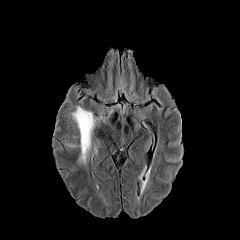
FLAIR magnetic resonance.
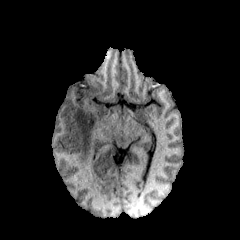
Same slice, T1-weighted MRI.
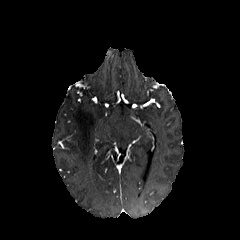
Same slice, post-contrast T1-weighted magnetic resonance.
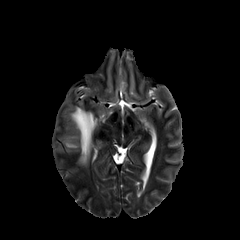
T2-weighted MR of the same slice.
240x240
{
  "edema": [
    "71,106,102,167"
  ]
}